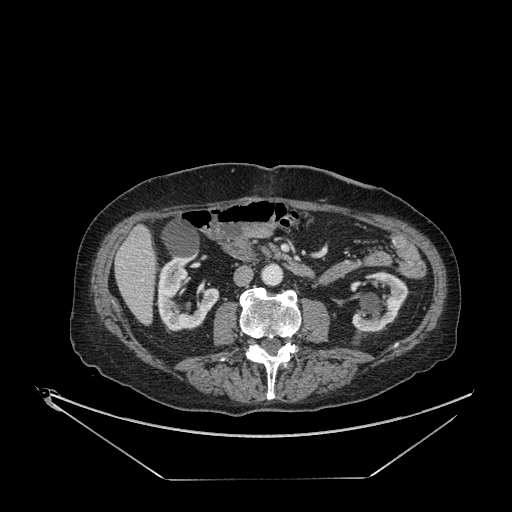 512x512 | CT image
kidney: 352,272,407,331; 158,257,218,330; 351,282,360,290 | liver: 115,225,155,324